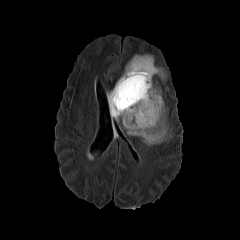
FLAIR magnetic resonance.
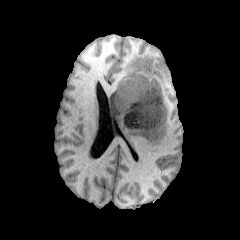
T1-weighted MR image of the same slice.
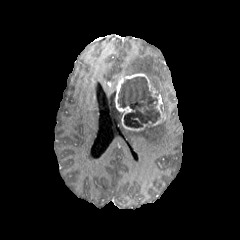
Post-contrast T1-weighted MRI of the same slice.
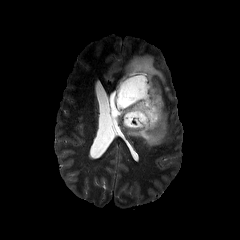
T2-weighted MR image.
240x240
non-enhancing tumor core: x1=117, y1=76, x2=160, y2=129 | enhancing tumor: x1=115, y1=73, x2=165, y2=125 | edema: x1=126, y1=114, x2=168, y2=146; x1=106, y1=83, x2=122, y2=121; x1=122, y1=54, x2=166, y2=82